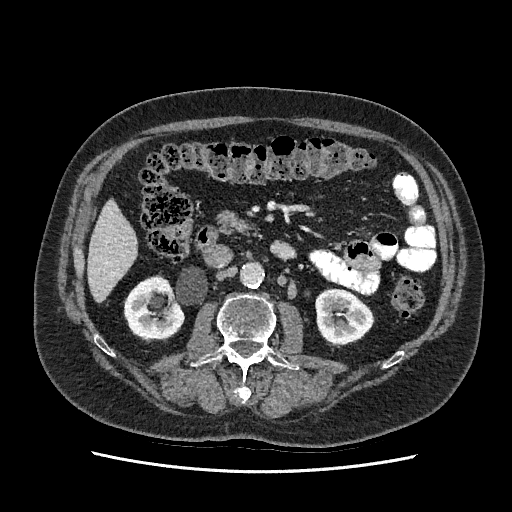

Computed tomography, Abdomen
Segmented structures:
• liver: 88 201 137 300
• kidney: 316 290 372 343, 125 277 183 338